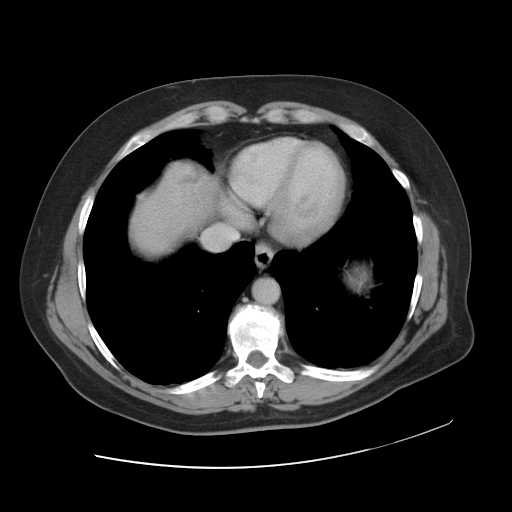
Abdomen; CT
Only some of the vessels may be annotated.
<segmentation>
  <liver_tumor>(167,162,205,209)</liver_tumor>
</segmentation>